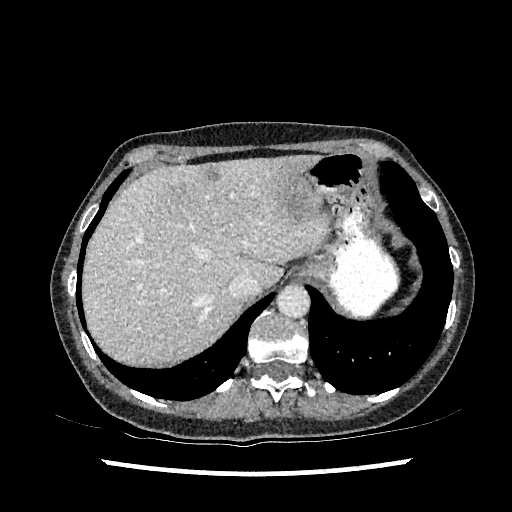

Computed tomography
Liver at x1=83 y1=156 x2=330 y2=363.
Focal liver lesion at x1=169 y1=182 x2=191 y2=205, x1=277 y1=159 x2=319 y2=222, x1=205 y1=166 x2=219 y2=181.